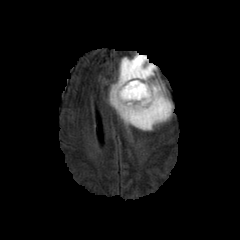
FLAIR MR.
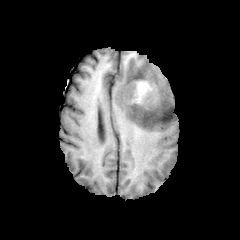
T1-weighted MR image.
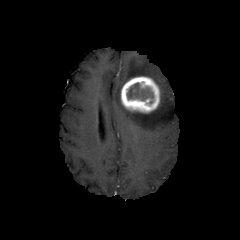
Post-contrast T1-weighted MR of the same slice.
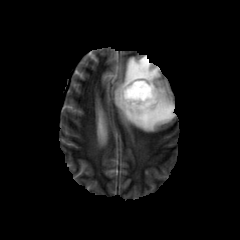
Same slice, T2-weighted MR image.
Brain.
{
  "non-enhancing_tumor_core": [
    "[130,111,154,115]",
    "[128,83,153,99]"
  ],
  "enhancing_tumor": [
    "[120,76,160,113]"
  ],
  "edema": [
    "[111,55,173,131]"
  ]
}